Image size 35x49, Magnetic resonance, Slice 25/40, Medial temporal lobe
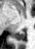
Posterior hippocampus — x1=14, y1=31, x2=24, y2=40.